Field of view 240 mm wide, 1.00 mm slice spacing, Slice 103/155, Brain
FLAIR MRI.
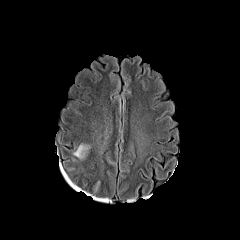
T1-weighted MRI.
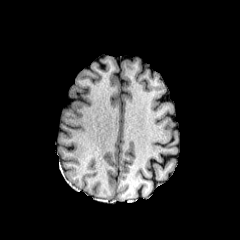
Post-contrast T1-weighted MR.
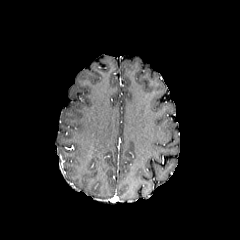
T2-weighted MR image.
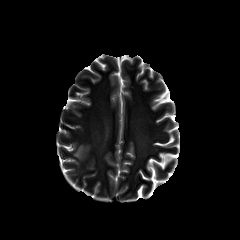
Annotated regions:
- edema: (x1=73, y1=144, x2=90, y2=160)